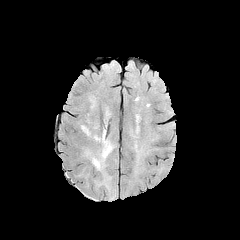
FLAIR magnetic resonance.
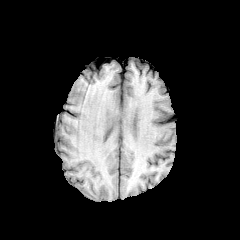
Same slice, T1-weighted MR.
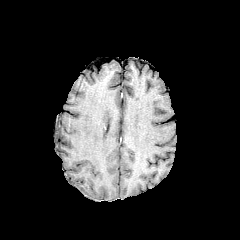
Post-contrast T1-weighted MRI.
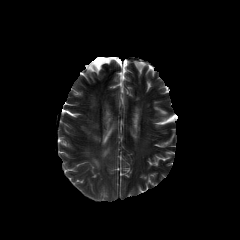
T2-weighted MRI.
240x240
edema:
  - [102,129,112,156]
  - [104,109,110,123]